Head
FLAIR MR image.
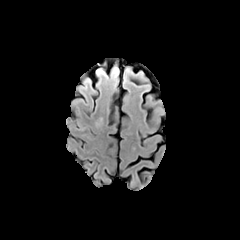
T1-weighted MR.
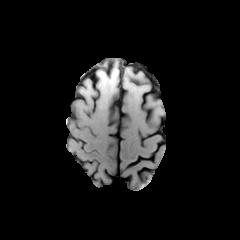
Post-contrast T1-weighted MR image.
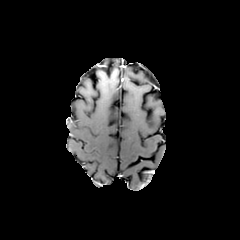
T2-weighted MR.
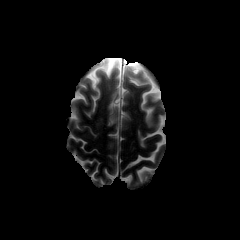
The edema lies within 98,66,117,83.